Pelvis | Computed tomography 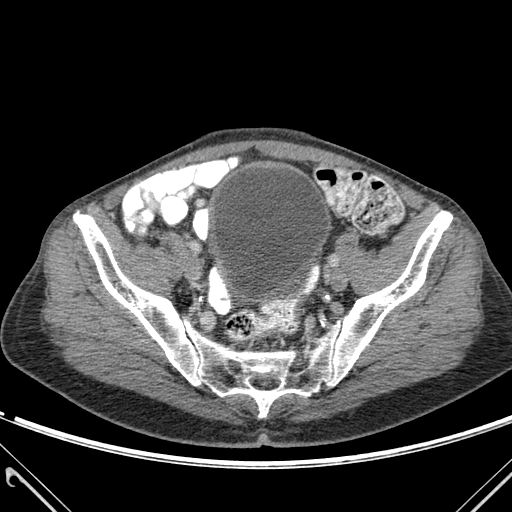
Urinary bladder: bbox=[213, 168, 328, 298].
Bone: bbox=[73, 211, 452, 417].